512x512; Lower abdomen; Slice index 148; Field of view 400x400 mm; CT slice

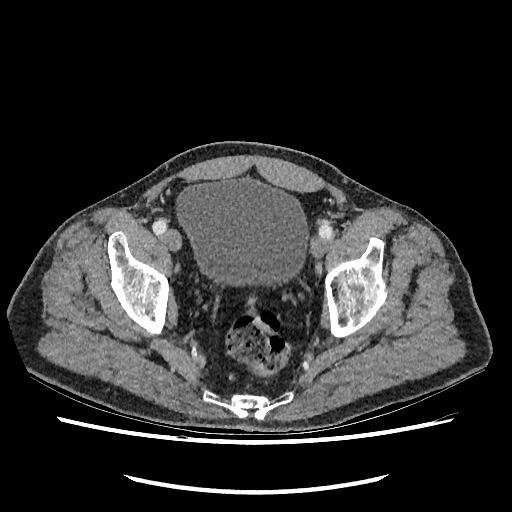
* urinary bladder: box(176, 177, 308, 285)